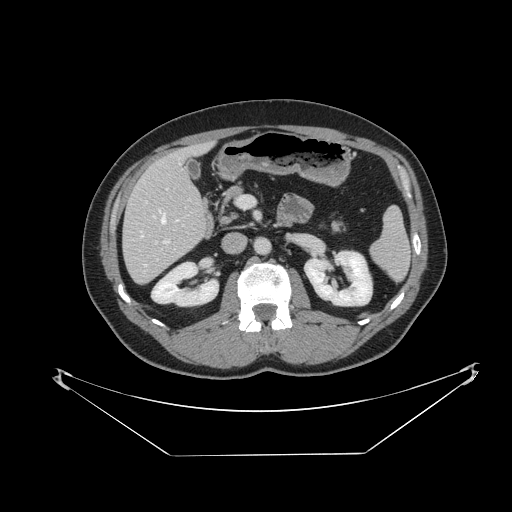 Computed tomography, Abdomen
spleen:
  - box(372, 208, 409, 278)